Slice 512/552; Computed tomography; 512x512

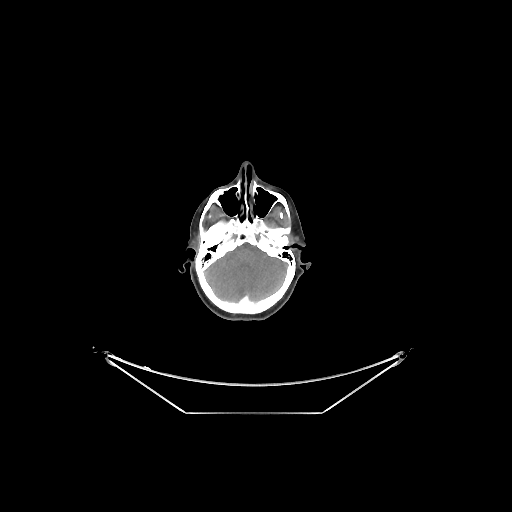
The brain is located at (206, 242, 286, 302).